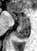
MR
Anterior hippocampus = 11 12 15 17, 19 15 28 22.
Posterior hippocampus = 14 23 28 39.